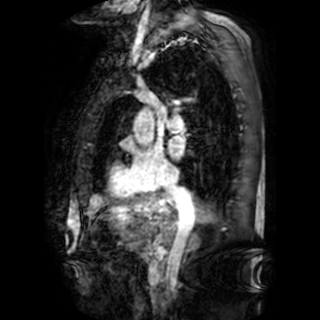 MR.
left atrium: bbox(168, 136, 184, 157)